Field of view 353 mm wide, 5.00 mm slice spacing | Liver | Computed tomography

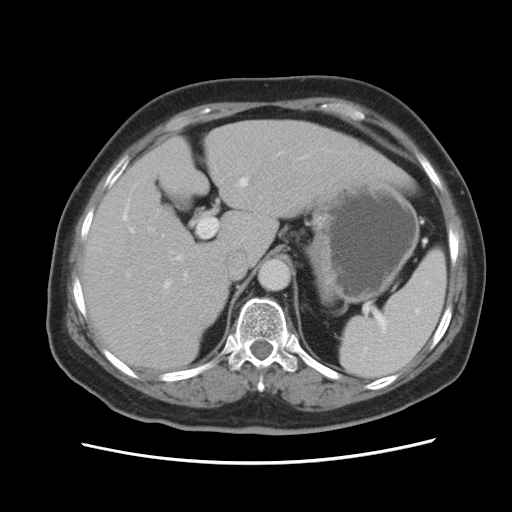 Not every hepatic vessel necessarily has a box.
10 hepatic vessel regions are bounded by [x1=123, y1=198, x2=130, y2=220], [x1=237, y1=176, x2=250, y2=187], [x1=176, y1=255, x2=182, y2=260], [x1=149, y1=227, x2=153, y2=230], [x1=130, y1=228, x2=134, y2=232], [x1=278, y1=152, x2=281, y2=154], [x1=184, y1=272, x2=187, y2=277], [x1=197, y1=216, x2=218, y2=237], [x1=126, y1=273, x2=130, y2=276], [x1=164, y1=281, x2=170, y2=287].